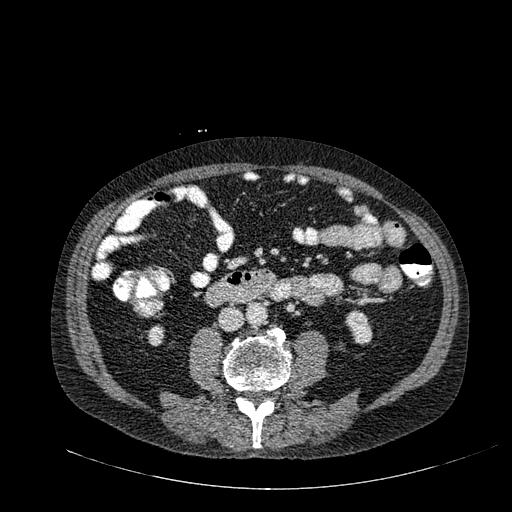

Abdomen; Computed tomography

Annotated regions:
- kidney: left=345, top=310, right=372, bottom=344; left=147, top=324, right=163, bottom=346